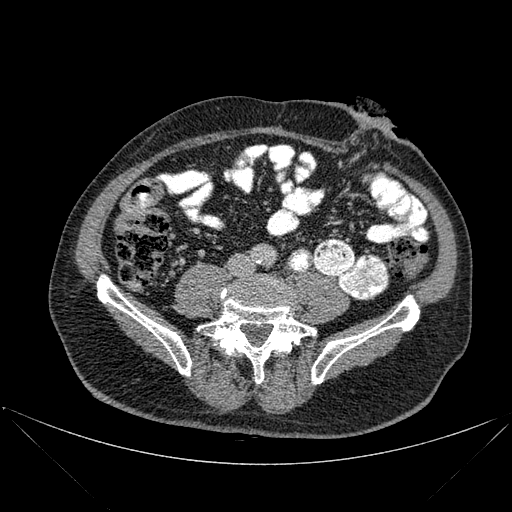

CT image

Bone: (left=311, top=295, right=419, bottom=384), (left=97, top=275, right=191, bottom=375), (left=197, top=278, right=316, bottom=383).